Field of view 200x200 mm. Prostate.
T2-weighted magnetic resonance.
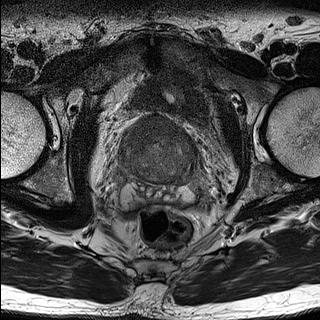
ADC MR image.
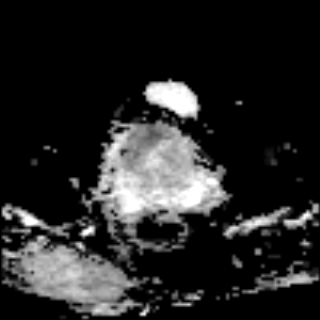
<segmentation>
  <prostate_transition_zone>x1=124 y1=117 x2=194 y2=181</prostate_transition_zone>
</segmentation>